Magnetic resonance; 320x320 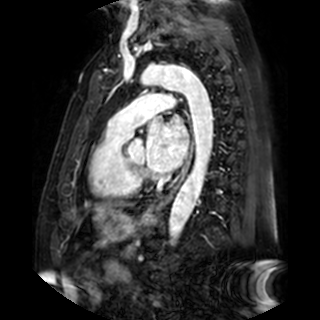

The left atrium is bounded by [146, 117, 188, 172].